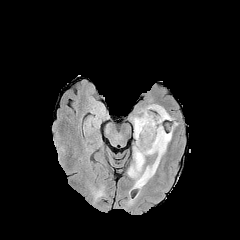
FLAIR MR image.
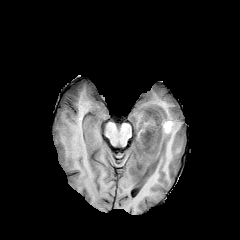
Same slice, T1-weighted magnetic resonance.
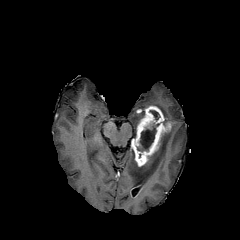
Post-contrast T1-weighted MR of the same slice.
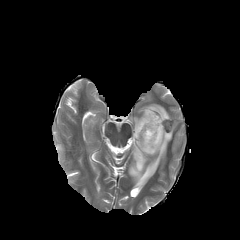
T2-weighted MRI of the same slice.
Image size 240x240, Head
Non-enhancing tumor core: 137, 118, 170, 152; 149, 110, 160, 121.
Enhancing tumor: 131, 106, 170, 166.
Edema: 146, 104, 174, 120; 130, 116, 140, 137; 127, 121, 177, 190.